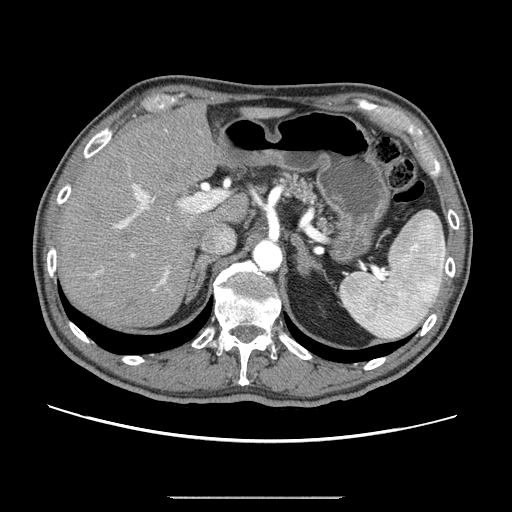 Abdomen. CT scan slice. pancreas: <bbox>280, 173, 334, 231</bbox>